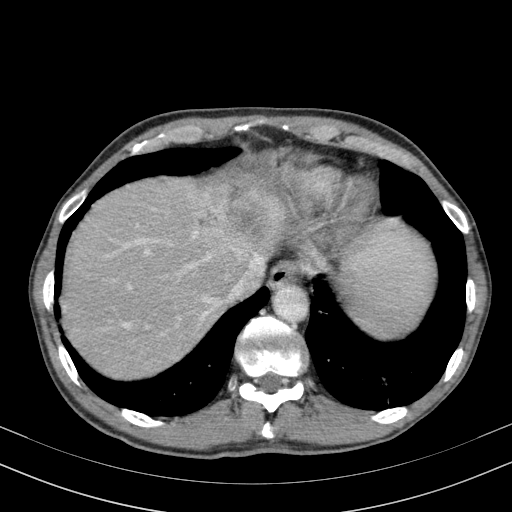

512x512; CT image

The hepatic lesion lies within (left=229, top=207, right=262, bottom=236). The liver is located at (left=60, top=159, right=285, bottom=379).